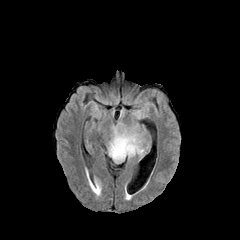
FLAIR MRI.
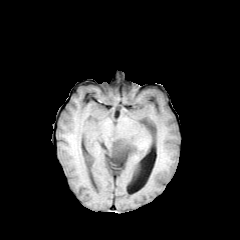
T1-weighted MR image.
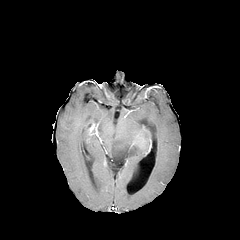
Same slice, post-contrast T1-weighted MR image.
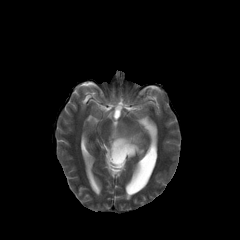
T2-weighted MRI.
Edema: bounding box rect(105, 120, 150, 164).